Slice 11/35; MRI; 34x53 px 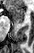 Anterior hippocampus = (left=9, top=6, right=24, bottom=23).